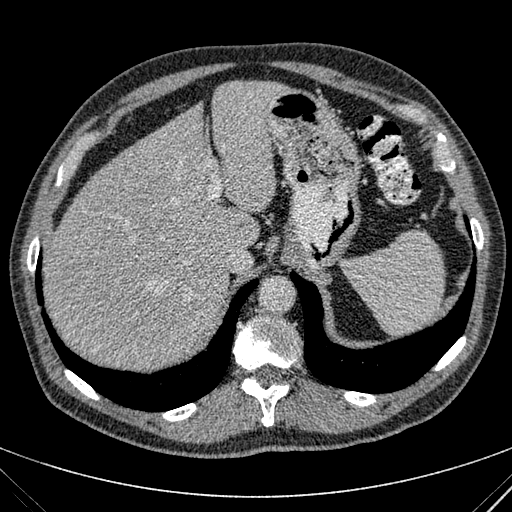 512x512 px, Abdomen, CT slice
The liver appears at rect(44, 81, 283, 368).